240x240 px, Slice 38 of 155, Head
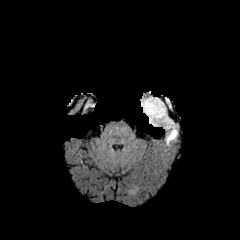
FLAIR MRI.
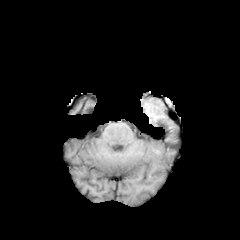
T1-weighted MR image.
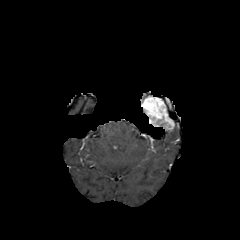
Same slice, post-contrast T1-weighted magnetic resonance.
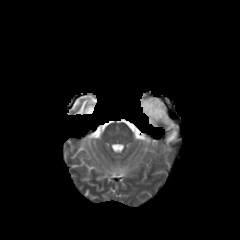
Same slice, T2-weighted MR.
Enhancing tumor at region(140, 97, 174, 129).
Edema at region(167, 128, 177, 144).